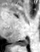

MRI slice
{
  "posterior_hippocampus": [
    "left=17, top=39, right=28, bottom=46"
  ]
}